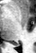 MRI slice; 36x53 px

{"posterior_hippocampus": ["x1=13, y1=44, x2=19, y2=46"]}